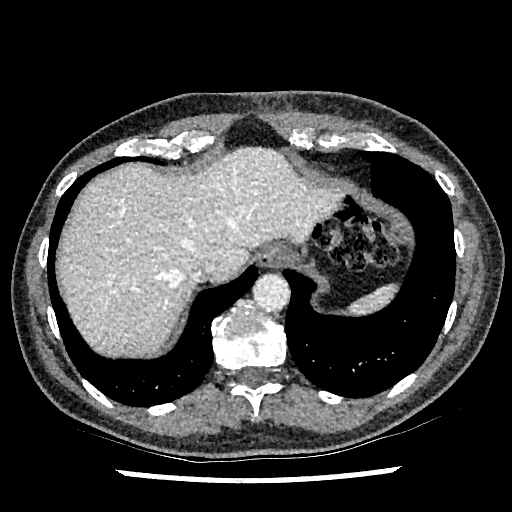
CT scan slice; Liver

Annotated regions:
• liver: box=[59, 146, 343, 355]